Slice 59 of 155
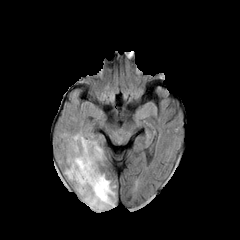
FLAIR MRI.
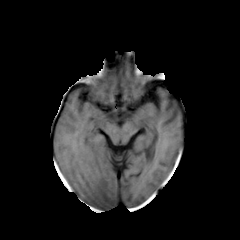
Same slice, T1-weighted MR image.
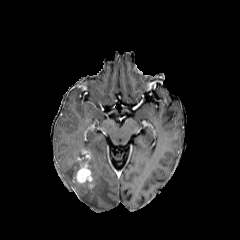
Post-contrast T1-weighted MR image.
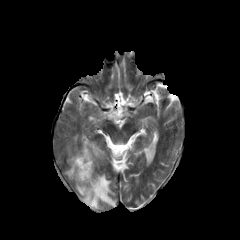
T2-weighted MRI.
The enhancing tumor is at (73,149,95,191). The non-enhancing tumor core appears at (78,182,90,194). The edema is located at (63,134,115,210).